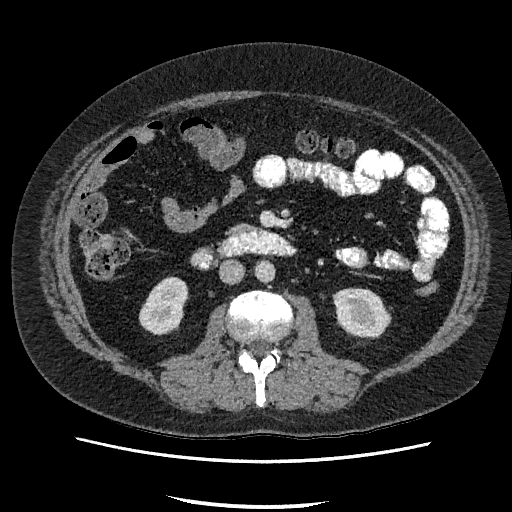
CT scan slice. Abdomen.
Kidney at {"x1": 140, "y1": 278, "x2": 186, "y2": 333}, {"x1": 335, "y1": 289, "x2": 388, "y2": 336}.